Field of view 240x240 mm. Head. 240x240 px.
FLAIR MR image.
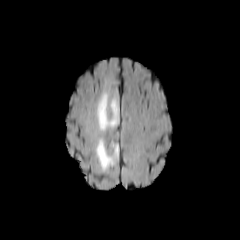
T1-weighted magnetic resonance.
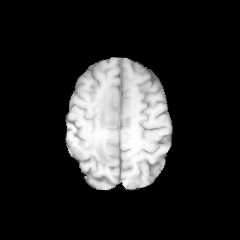
Post-contrast T1-weighted MRI.
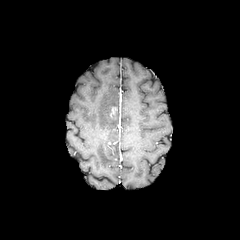
T2-weighted MR image.
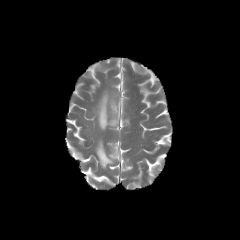
- enhancing tumor: box(111, 106, 117, 115)
- edema: box(97, 92, 119, 129); box(95, 138, 118, 171)